FLAIR MRI.
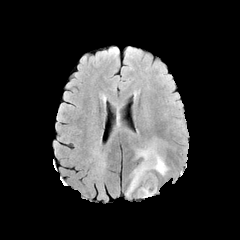
T1-weighted magnetic resonance.
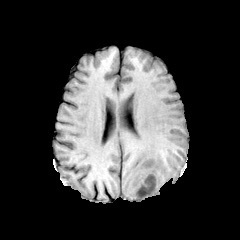
Post-contrast T1-weighted MR image.
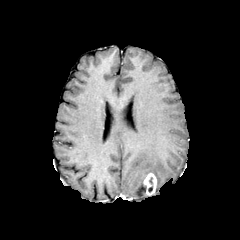
T2-weighted magnetic resonance.
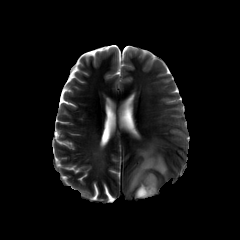
Brain.
Edema: bounding box (x1=126, y1=147, x2=168, y2=196).
Enhancing tumor: bounding box (x1=142, y1=173, x2=156, y2=196).